Head.
FLAIR MR image.
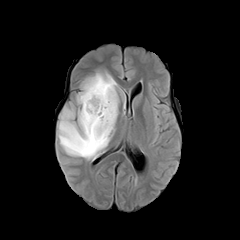
T1-weighted magnetic resonance.
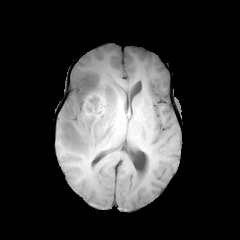
Post-contrast T1-weighted MR.
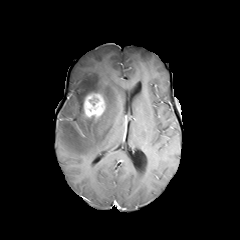
T2-weighted MR.
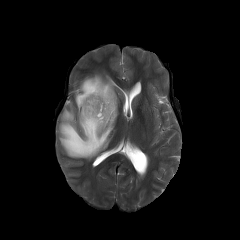
Edema — (56, 72, 125, 161).
Enhancing tumor — (84, 94, 104, 117).
Non-enhancing tumor core — (89, 95, 98, 105).